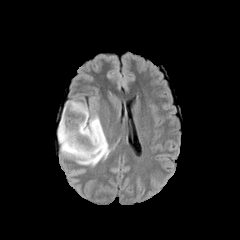
FLAIR MR.
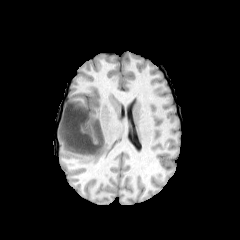
T1-weighted MR of the same slice.
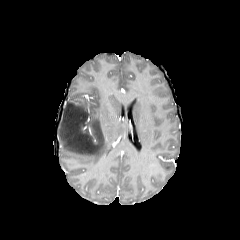
Post-contrast T1-weighted magnetic resonance of the same slice.
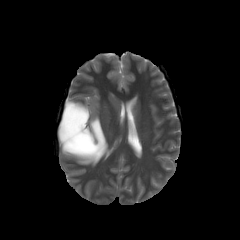
Same slice, T2-weighted MR.
240x240
Edema at box=[57, 100, 113, 165].
Non-enhancing tumor core at box=[60, 101, 101, 157].